Slice index 221, CT slice

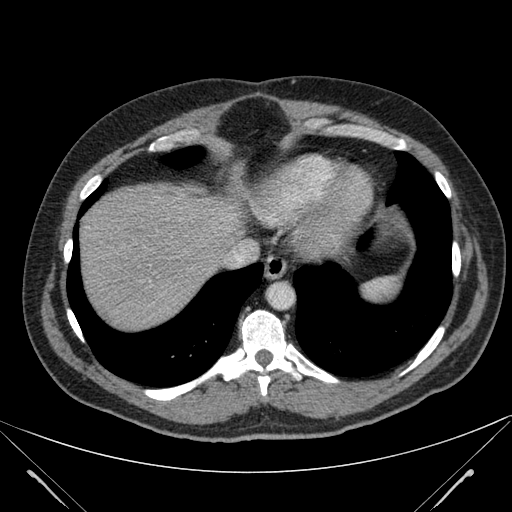

{"liver": ["80 165 250 330"]}